FLAIR MR image.
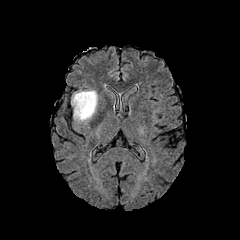
T1-weighted magnetic resonance.
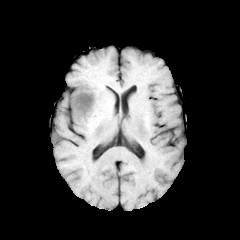
Post-contrast T1-weighted magnetic resonance.
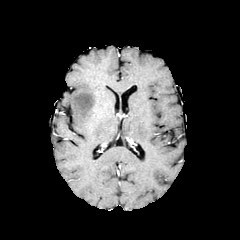
T2-weighted MR.
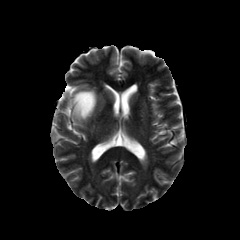
{"edema": ["box=[71, 90, 97, 120]"]}